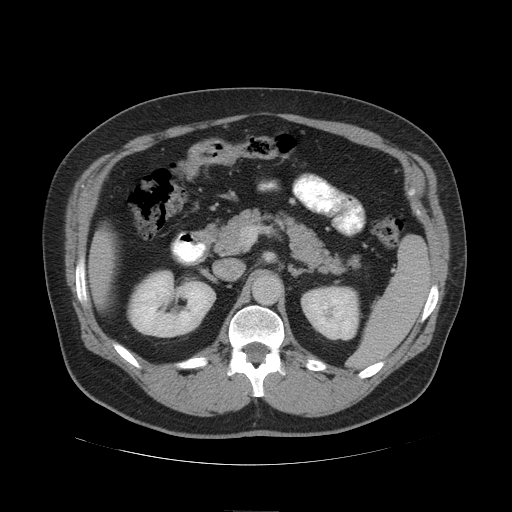
512x512; CT image

colon tumor: <box>184,142,221,178</box>